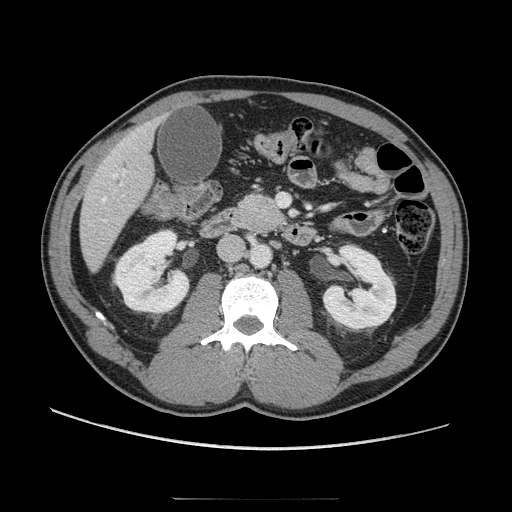

Computed tomography; 512x512

{"pancreas": [{"x1": 229, "y1": 192, "x2": 288, "y2": 237}]}